CT slice 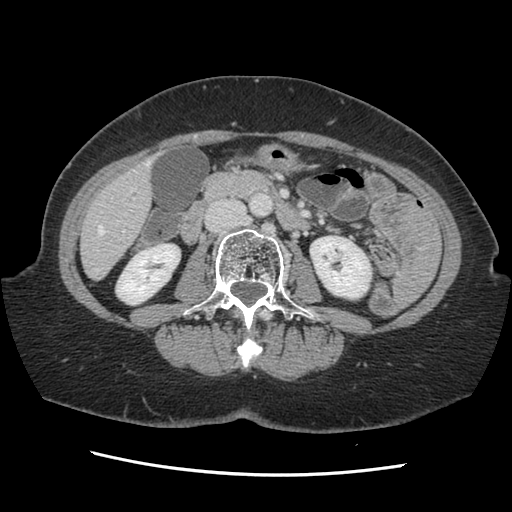

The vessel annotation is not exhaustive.
Hepatic vessel: (left=146, top=162, right=148, bottom=165), (left=98, top=225, right=104, bottom=234), (left=95, top=269, right=98, bottom=271).